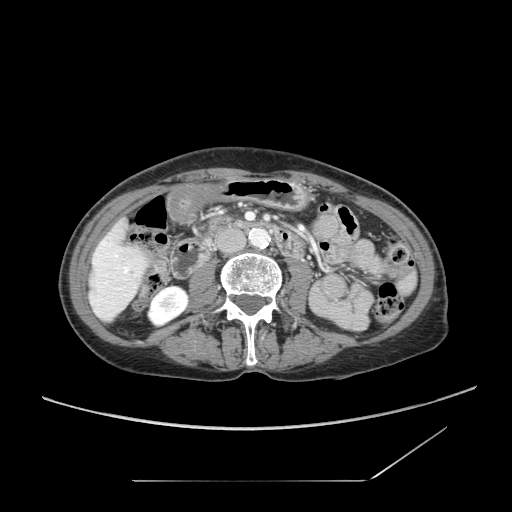
Abdomen; CT scan slice
Pancreatic tumor: bounding box box(208, 217, 232, 232).